FLAIR magnetic resonance.
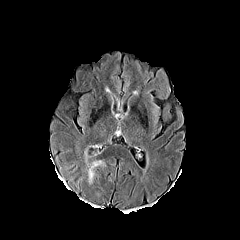
T1-weighted MRI.
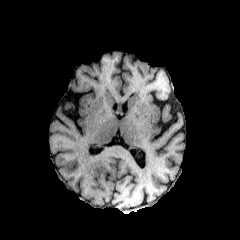
Post-contrast T1-weighted MR image.
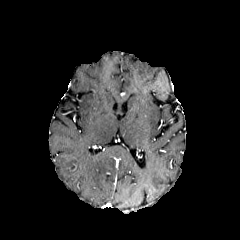
T2-weighted MR image.
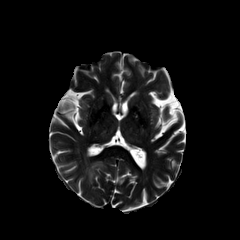
240x240. Head.
The edema lies within x1=88 y1=168 x2=93 y2=182.